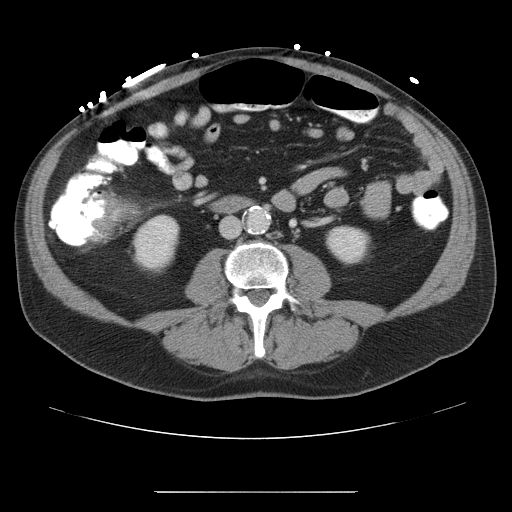 Computed tomography
Colon tumor: bounding box (left=92, top=193, right=138, bottom=238), (left=88, top=234, right=101, bottom=243).